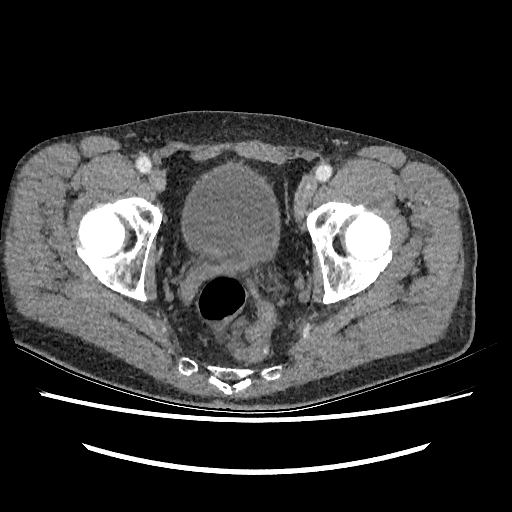
Computed tomography, Lower abdomen
The urinary bladder appears at {"x1": 183, "y1": 169, "x2": 276, "y2": 264}.